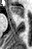
Hippocampus, MRI
anterior hippocampus: 11, 6, 23, 17